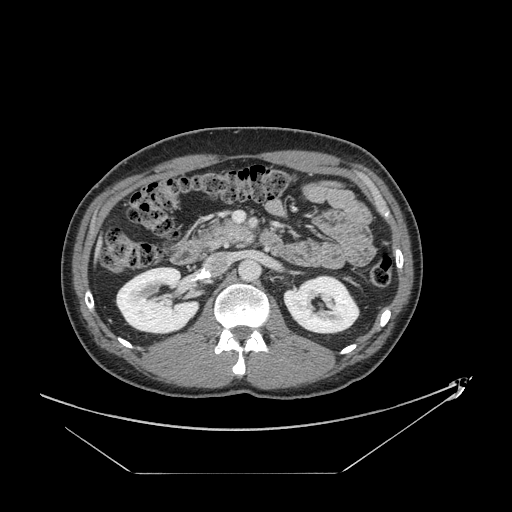

Computed tomography. 512x512.
Annotated regions:
- pancreas: <box>198,220,254,251</box>